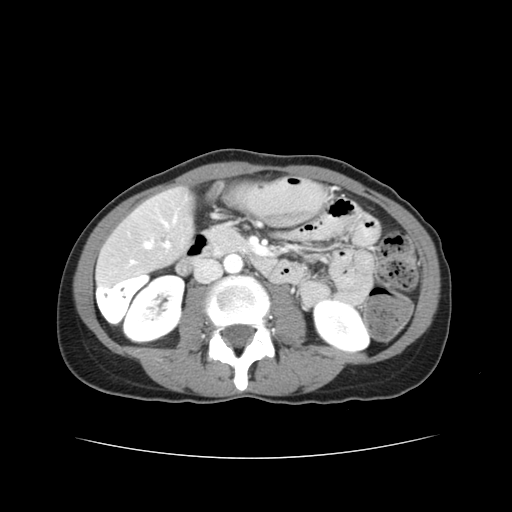

CT. Abdomen.

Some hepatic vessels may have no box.
- hepatic vessel: (x1=150, y1=242, x2=152, y2=244), (x1=146, y1=243, x2=150, y2=247), (x1=163, y1=222, x2=166, y2=224), (x1=131, y1=261, x2=133, y2=263), (x1=166, y1=243, x2=169, y2=246)